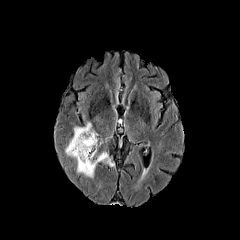
FLAIR MR.
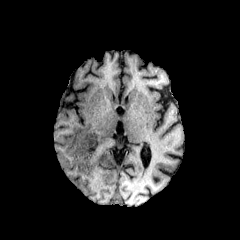
T1-weighted MRI.
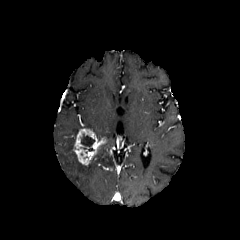
Post-contrast T1-weighted magnetic resonance.
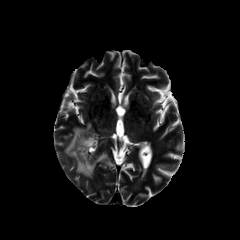
Same slice, T2-weighted magnetic resonance.
Non-enhancing tumor core: bounding box (left=80, top=134, right=95, bottom=151).
Edema: bounding box (left=65, top=127, right=114, bottom=178).
Enhancing tumor: bounding box (left=73, top=128, right=107, bottom=165).